Slice 260/401, Field of view 340x340 mm, Image size 512x512, CT slice

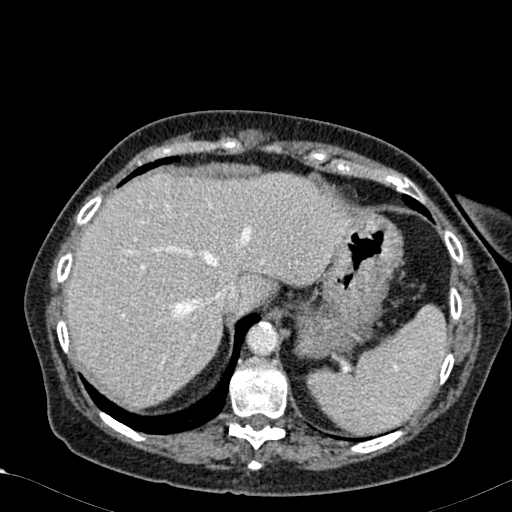

liver:
  - 68,172,351,406